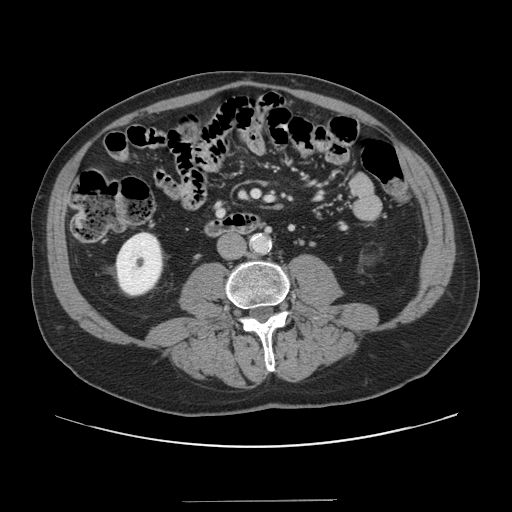
CT image, Liver
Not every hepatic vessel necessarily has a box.
Findings:
• hepatic vessel: (x1=253, y1=191, x2=258, y2=195)